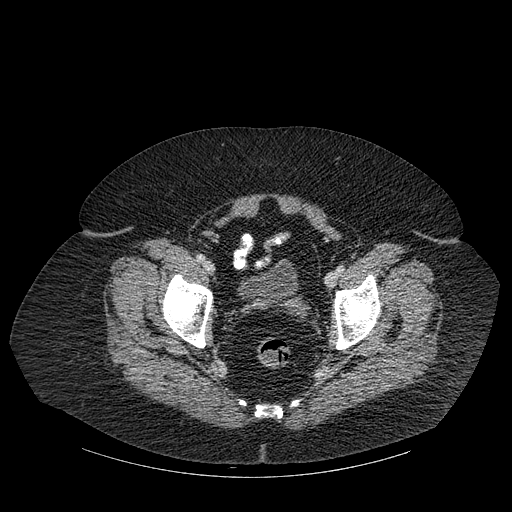 CT slice; Image size 512x512

* bone: [334, 275, 380, 349], [163, 274, 212, 347], [255, 405, 282, 418]